FLAIR MR.
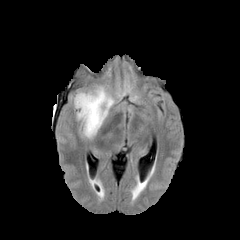
T1-weighted MR.
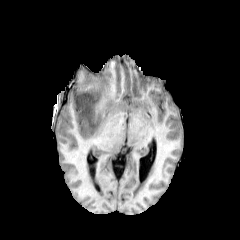
Post-contrast T1-weighted MR.
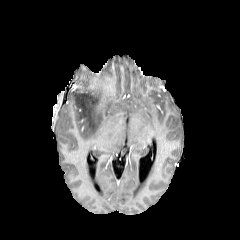
T2-weighted MRI.
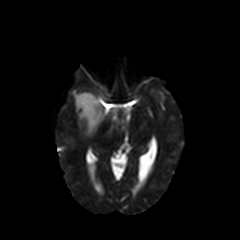
Head.
The non-enhancing tumor core is bounded by <bbox>76, 93, 97, 127</bbox>. The edema is bounded by <bbox>73, 85, 118, 138</bbox>.